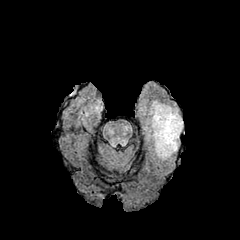
FLAIR MR image.
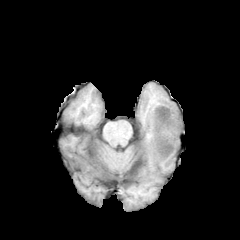
Same slice, T1-weighted MR.
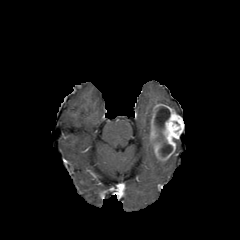
Same slice, post-contrast T1-weighted magnetic resonance.
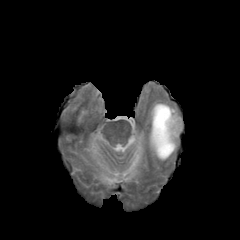
Same slice, T2-weighted MR.
non-enhancing tumor core: [x1=161, y1=143, x2=172, y2=155], [x1=155, y1=107, x2=169, y2=128] | enhancing tumor: [x1=149, y1=103, x2=184, y2=161] | edema: [x1=148, y1=99, x2=165, y2=119]